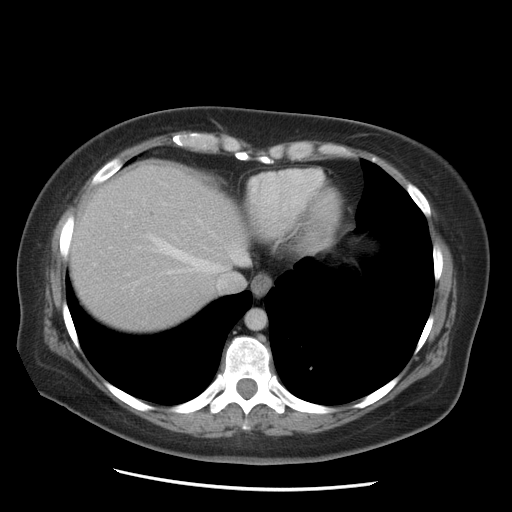

512x512; Liver; CT slice

Liver: 68,165,246,329.